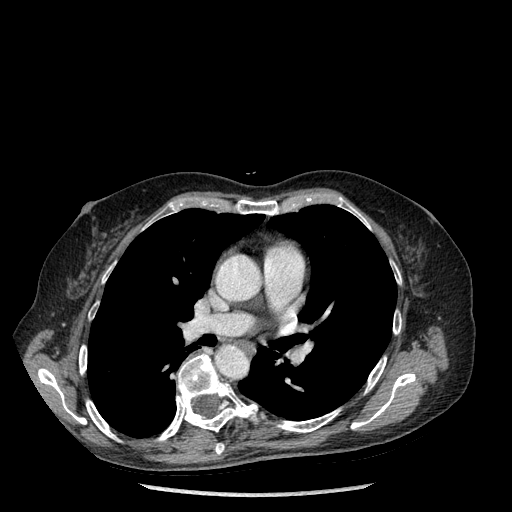
Image size 512x512, Chest, CT slice
Lung: (238, 204, 396, 420), (87, 208, 263, 437).
Bone: (234, 199, 279, 215), (102, 264, 113, 283), (142, 202, 177, 229), (337, 197, 370, 229), (37, 368, 86, 424), (364, 356, 386, 393), (88, 302, 98, 319), (393, 310, 401, 334), (156, 354, 257, 441), (86, 400, 120, 441), (351, 372, 415, 429), (215, 443, 224, 454), (277, 408, 340, 432), (390, 261, 401, 284), (79, 345, 86, 374).